Field of view 240x240 mm
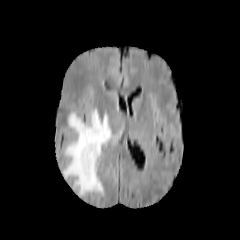
FLAIR MRI.
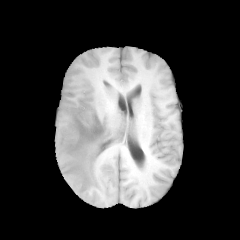
T1-weighted MR image of the same slice.
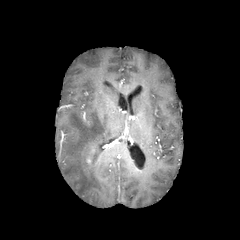
Post-contrast T1-weighted MR image.
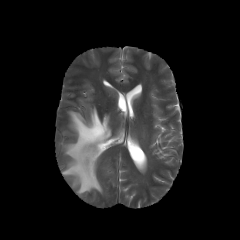
T2-weighted MR.
The edema is located at 63, 110, 112, 195.